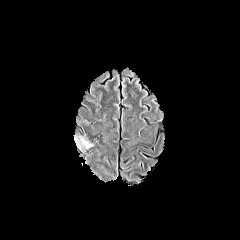
FLAIR MR.
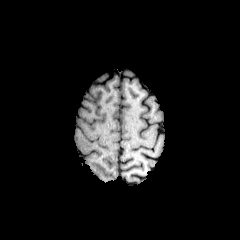
T1-weighted magnetic resonance.
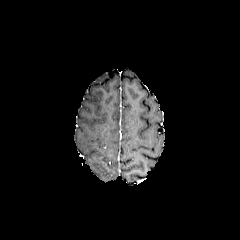
Same slice, post-contrast T1-weighted MR image.
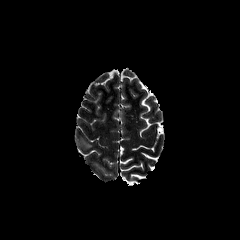
T2-weighted MR.
Head | Image size 240x240
{"edema": ["<box>75,137,93,152</box>"]}